CT image, Slice 79 of 161, 512x512

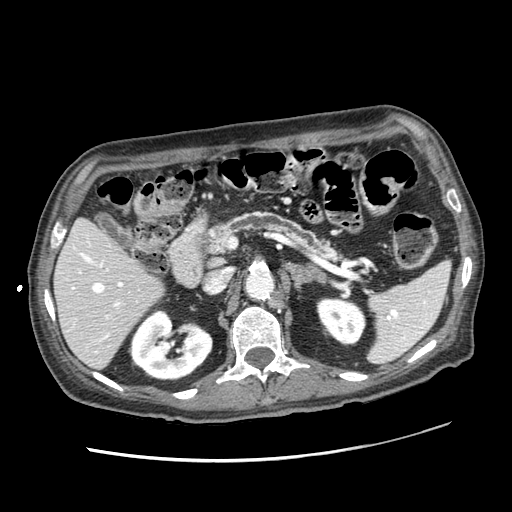 <segmentation>
  <pancreas>l=217, t=213, r=339, b=261</pancreas>
  <pancreatic_tumor>l=212, t=229, r=227, b=250</pancreatic_tumor>
</segmentation>